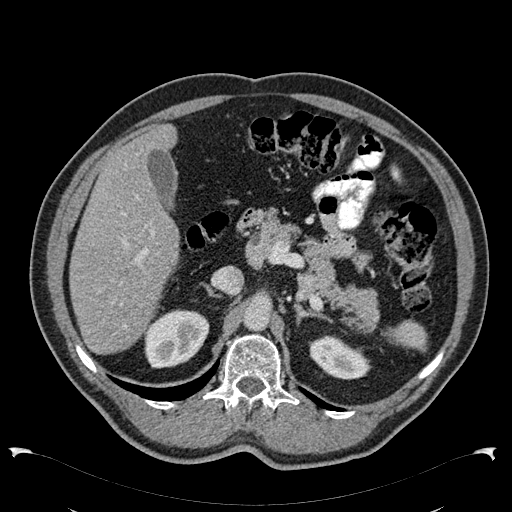
CT
• liver: box(70, 124, 178, 354)
• kidney: box(310, 336, 370, 378); box(141, 310, 208, 367)